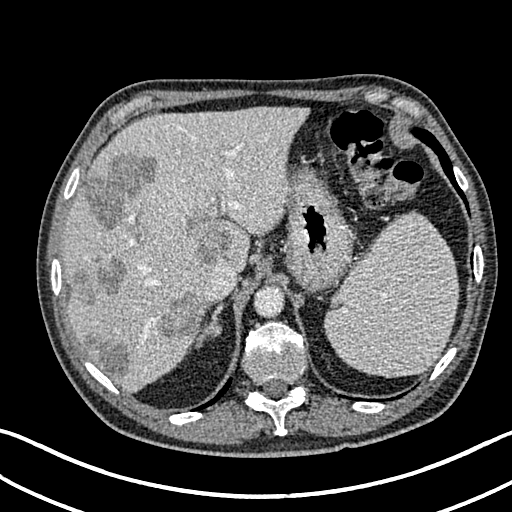 Image size 512x512; Liver; CT image
The liver is at {"x1": 64, "y1": 108, "x2": 305, "y2": 389}. 6 liver lesion regions are located at {"x1": 134, "y1": 223, "x2": 146, "y2": 242}, {"x1": 85, "y1": 333, "x2": 128, "y2": 373}, {"x1": 156, "y1": 293, "x2": 200, "y2": 340}, {"x1": 74, "y1": 253, "x2": 127, "y2": 304}, {"x1": 187, "y1": 213, "x2": 231, "y2": 263}, {"x1": 85, "y1": 152, "x2": 157, "y2": 227}.